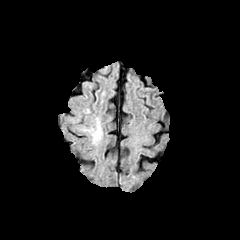
FLAIR MR image.
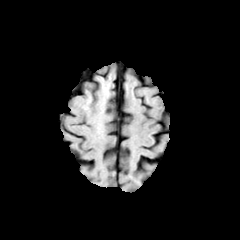
T1-weighted MRI of the same slice.
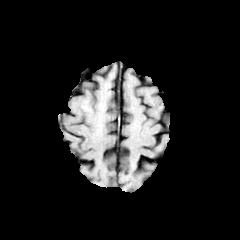
Post-contrast T1-weighted MR.
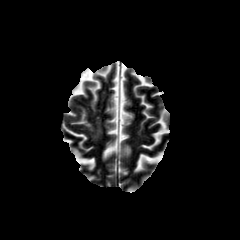
T2-weighted MR.
The edema lies within {"x1": 93, "y1": 123, "x2": 101, "y2": 139}.